CT scan slice | Abdomen | 512x512 px
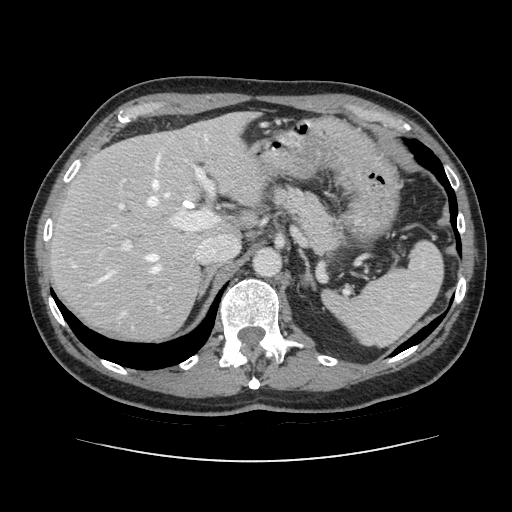

pancreas:
  - [271,187,342,252]